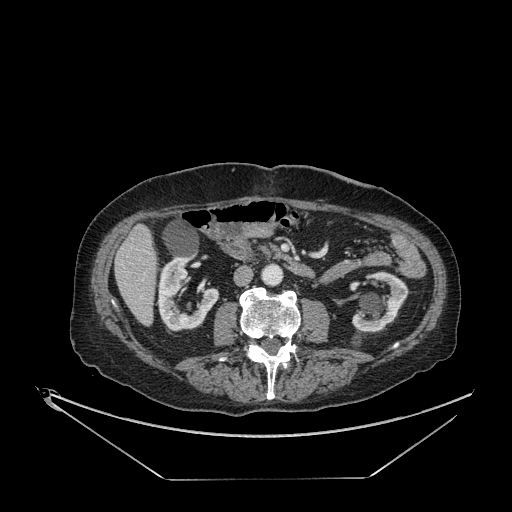 Computed tomography

liver: box=[115, 224, 156, 325] | kidney: box=[350, 282, 359, 290]; box=[352, 272, 407, 331]; box=[158, 257, 218, 330]